Field of view 35x51 mm | MRI | Medial temporal lobe

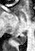

{"posterior_hippocampus": ["(x1=15, y1=32, x2=26, y2=44)"]}